Image width 240 mm; Slice index 17; Brain; 240x240 px
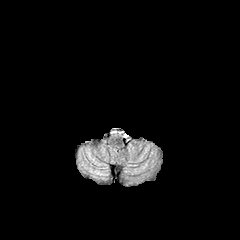
FLAIR MR.
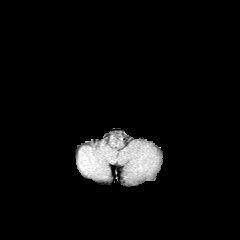
T1-weighted MRI.
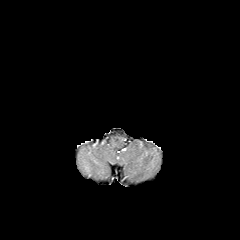
Post-contrast T1-weighted magnetic resonance.
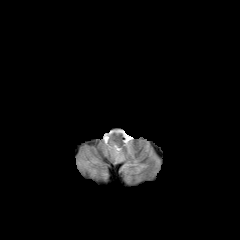
T2-weighted MR of the same slice.
edema:
  - region(85, 149, 96, 162)
  - region(105, 146, 130, 156)
  - region(98, 162, 105, 175)